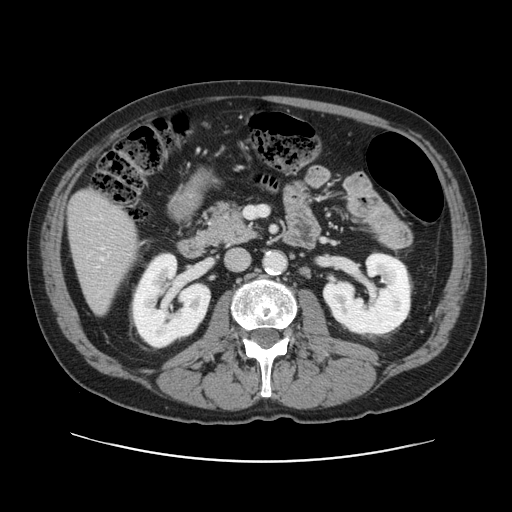 CT scan slice; 512x512 px

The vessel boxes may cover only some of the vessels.
{
  "hepatic_vessel": [
    "<bbox>100, 248, 103, 248</bbox>",
    "<bbox>100, 257, 102, 259</bbox>"
  ]
}